Slice index 52; Head; Field of view 240 mm wide, 1.00 mm slice spacing
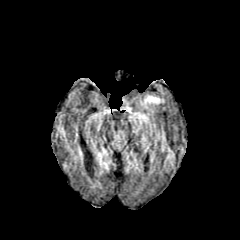
FLAIR MRI.
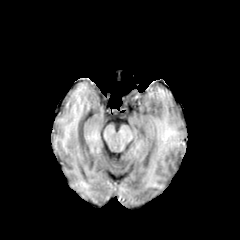
Same slice, T1-weighted magnetic resonance.
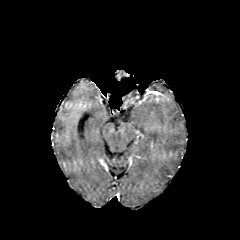
Post-contrast T1-weighted MRI.
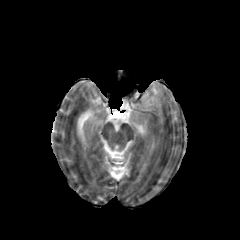
T2-weighted MRI.
Edema = bbox=[146, 96, 157, 101].